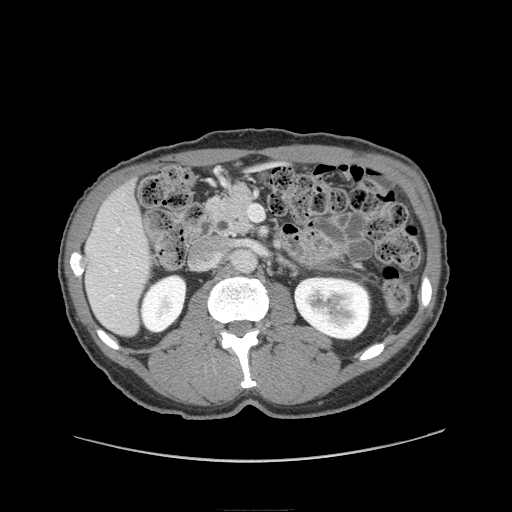 CT.
Segmented structures:
• pancreas: l=207, t=185, r=253, b=235